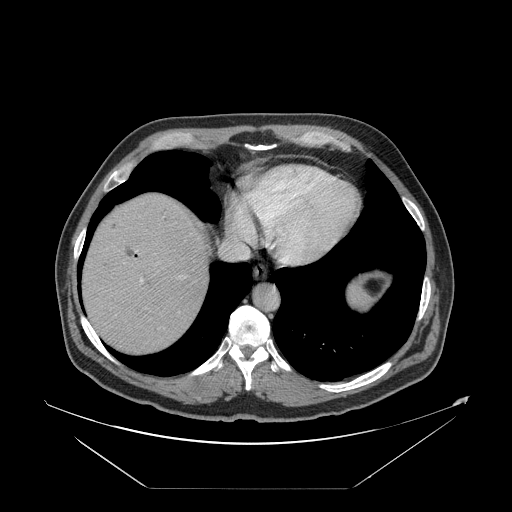
512x512 px; CT slice
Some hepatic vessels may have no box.
Hepatic vessel — box=[140, 278, 142, 282]; box=[225, 246, 248, 258]; box=[180, 276, 184, 278]; box=[240, 230, 254, 241].